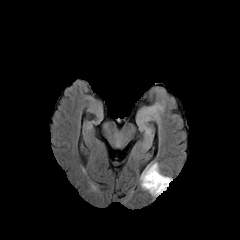
FLAIR magnetic resonance.
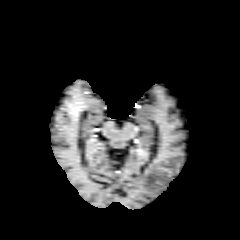
T1-weighted MRI.
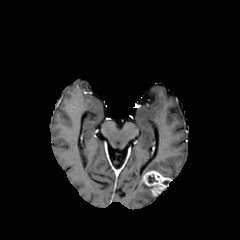
Same slice, post-contrast T1-weighted magnetic resonance.
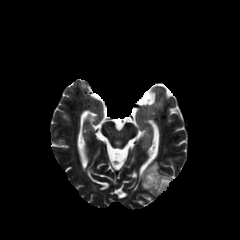
T2-weighted MR image.
Brain.
Edema — <box>138,160,160,197</box>.
Enhancing tumor — <box>142,170,172,195</box>.